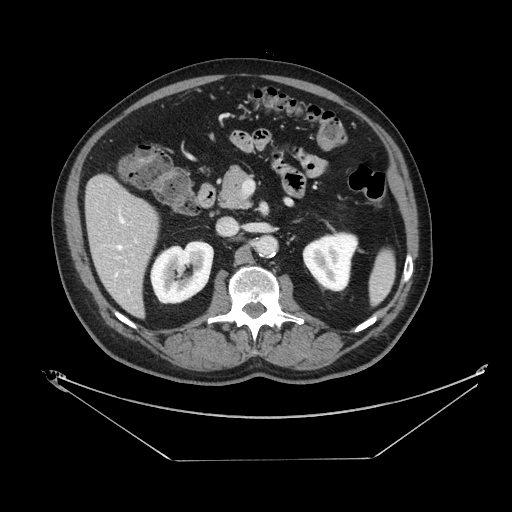 CT scan slice | Abdomen
<segmentation>
  <pancreas>region(220, 169, 248, 208)</pancreas>
</segmentation>